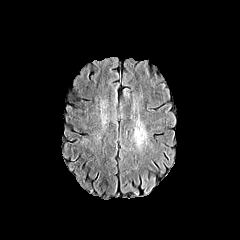
FLAIR MR image.
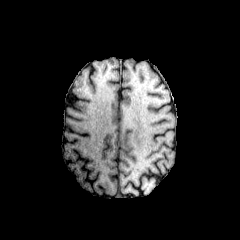
T1-weighted MRI of the same slice.
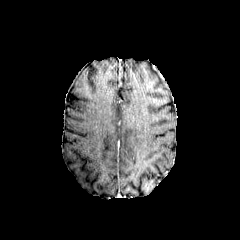
Post-contrast T1-weighted MR image.
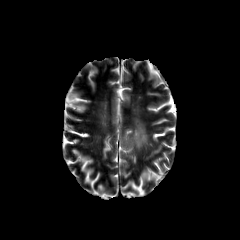
T2-weighted magnetic resonance.
Image size 240x240. Brain.
<segmentation>
  <edema>(left=134, top=126, right=146, bottom=147)</edema>
</segmentation>